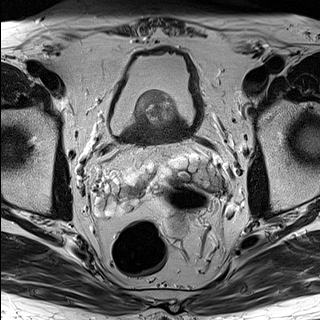
T2-weighted magnetic resonance.
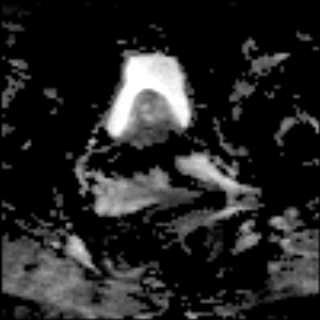
ADC MR.
Pelvis
Prostate transition zone — {"x1": 137, "y1": 93, "x2": 173, "y2": 128}.